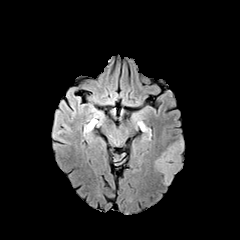
FLAIR MRI.
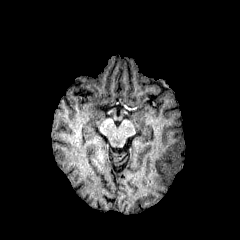
Same slice, T1-weighted magnetic resonance.
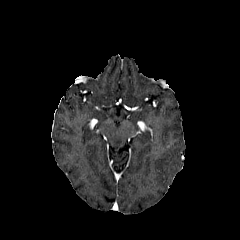
Post-contrast T1-weighted magnetic resonance.
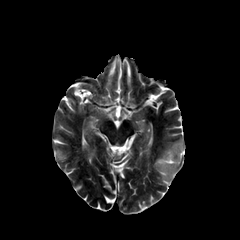
T2-weighted MRI of the same slice.
Brain.
Edema = 154, 136, 184, 185.